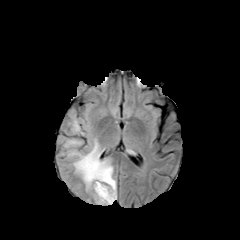
FLAIR MRI.
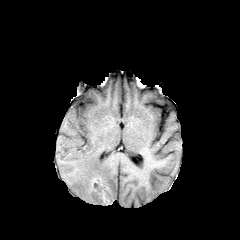
T1-weighted MR of the same slice.
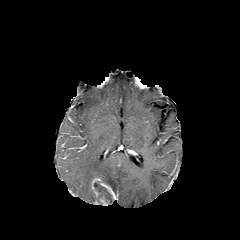
Post-contrast T1-weighted magnetic resonance.
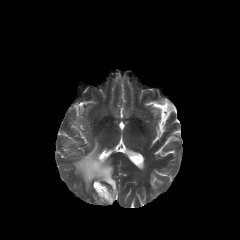
T2-weighted MR image.
Brain
Non-enhancing tumor core — [94,179,112,199].
Enhancing tumor — [100,182,115,199].
Edema — [62,119,116,200], [96,192,114,204].